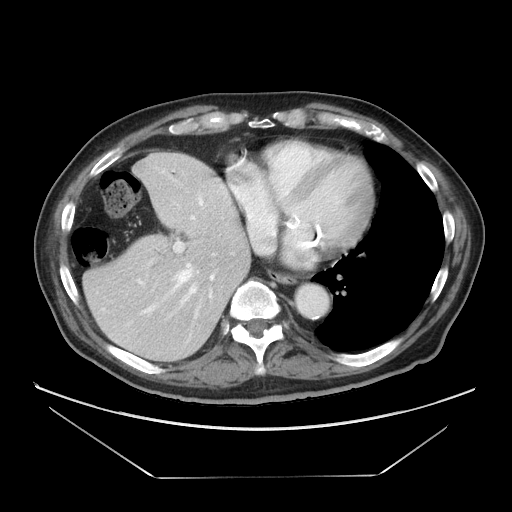
CT scan slice
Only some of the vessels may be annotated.
Segmented structures:
- hepatic vessel: x1=137, y1=279, x2=144, y2=285; x1=210, y1=289, x2=210, y2=293; x1=173, y1=241, x2=184, y2=252; x1=209, y1=273, x2=214, y2=280; x1=140, y1=263, x2=198, y2=314